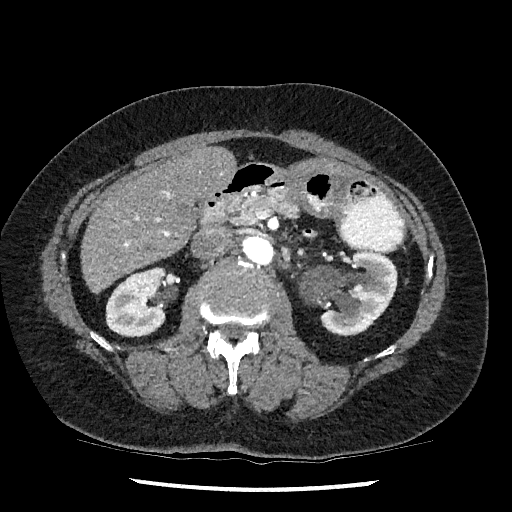 Image size 512x512 | CT

2 liver regions are located at left=295, top=161, right=355, bottom=177; left=81, top=146, right=236, bottom=293. 2 kidney regions are bounded by left=106, top=268, right=176, bottom=336; left=321, top=251, right=396, bottom=334.